512x512, CT slice
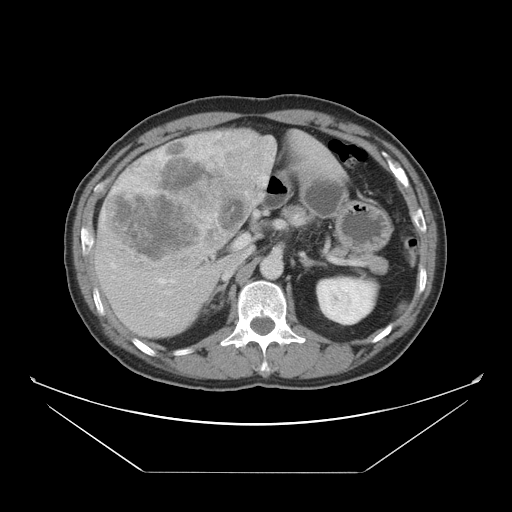

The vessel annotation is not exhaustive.
<segmentation>
  <hepatic_vessel>[x1=192, y1=277, x2=195, y2=282], [x1=111, y1=263, x2=115, y2=268], [x1=160, y1=313, x2=163, y2=315], [x1=197, y1=268, x2=203, y2=273], [x1=173, y1=270, x2=177, y2=272], [x1=158, y1=278, x2=173, y2=283], [x1=180, y1=285, x2=191, y2=287], [x1=236, y1=234, x2=249, y2=247]</hepatic_vessel>
  <liver_tumor>[x1=105, y1=130, x2=273, y2=261]</liver_tumor>
</segmentation>